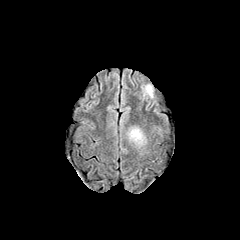
FLAIR magnetic resonance.
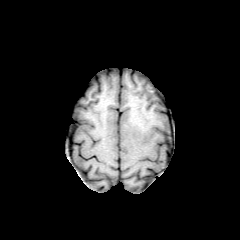
T1-weighted MR of the same slice.
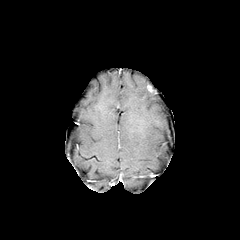
Post-contrast T1-weighted MR image of the same slice.
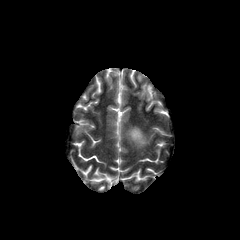
T2-weighted MRI of the same slice.
Head
Edema: bounding box bbox(128, 127, 146, 147).